CT; Liver; Slice 30/38; Image size 512x512 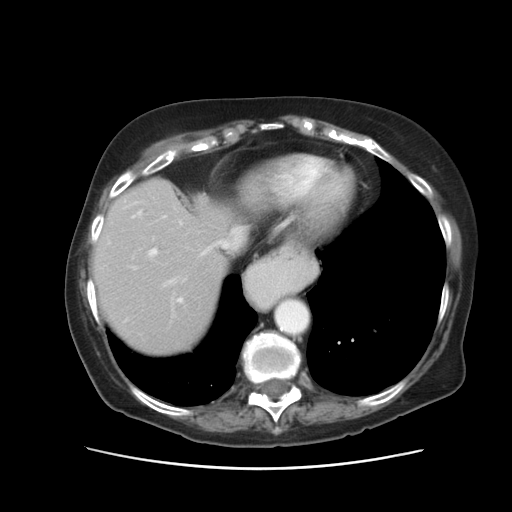

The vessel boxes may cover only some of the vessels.
10 hepatic vessel regions are bounded by (x1=131, y1=211, x2=141, y2=217), (x1=198, y1=225, x2=245, y2=265), (x1=163, y1=278, x2=182, y2=286), (x1=148, y1=249, x2=157, y2=258), (x1=133, y1=253, x2=134, y2=256), (x1=124, y1=202, x2=138, y2=209), (x1=130, y1=266, x2=135, y2=269), (x1=162, y1=217, x2=164, y2=218), (x1=178, y1=222, x2=180, y2=225), (x1=171, y1=295, x2=182, y2=309).